FLAIR MR.
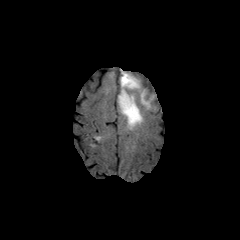
T1-weighted MRI.
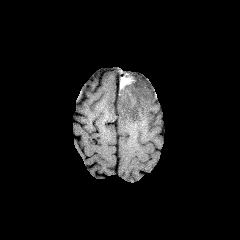
Post-contrast T1-weighted magnetic resonance.
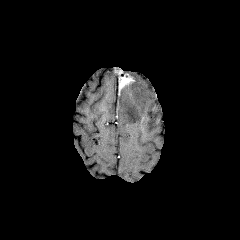
T2-weighted MR.
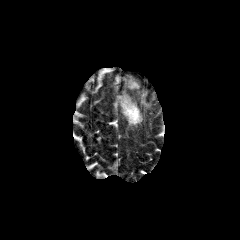
240x240
The enhancing tumor is at [x1=119, y1=76, x2=133, y2=87]. The edema is bounded by [x1=117, y1=71, x2=152, y2=129].